FLAIR MR image.
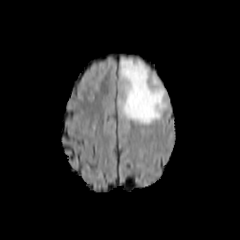
T1-weighted MR image.
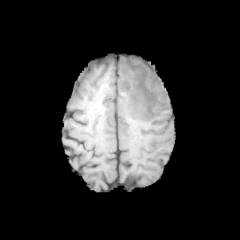
Post-contrast T1-weighted MRI.
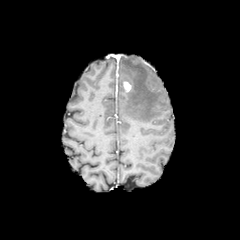
T2-weighted MRI.
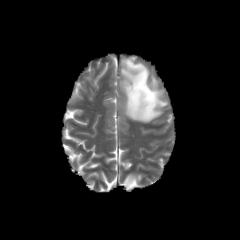
Head. 240x240 px.
Segmented structures:
- edema: [x1=119, y1=59, x2=166, y2=124]
- enhancing tumor: [x1=123, y1=80, x2=131, y2=91]